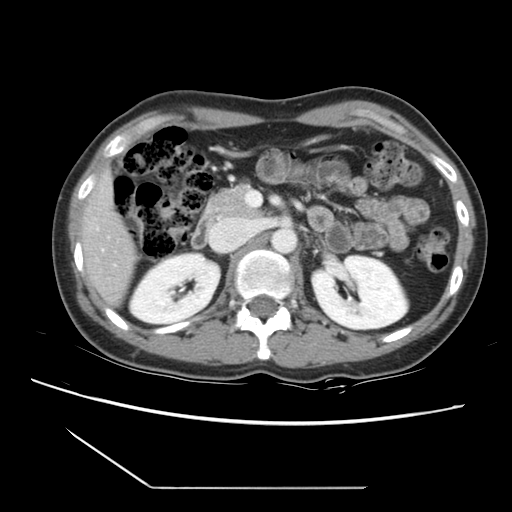
CT scan slice
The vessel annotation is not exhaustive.
Segmented structures:
- hepatic vessel: region(102, 250, 103, 251); region(94, 227, 97, 229)